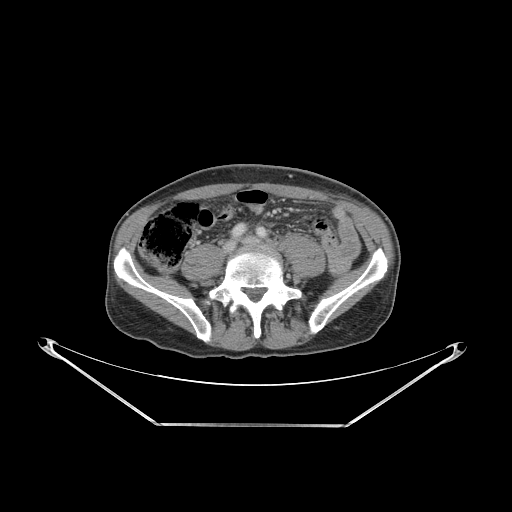 CT slice
{"bone": ["210 250 300 337", "114 248 210 341", "309 248 387 332"]}